240x240 px
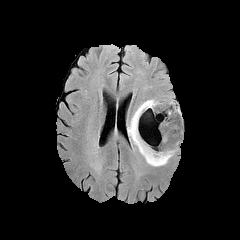
FLAIR magnetic resonance.
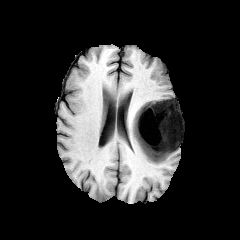
T1-weighted MR of the same slice.
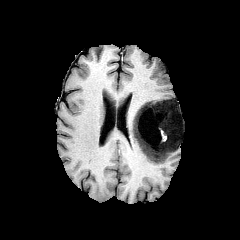
Post-contrast T1-weighted MRI of the same slice.
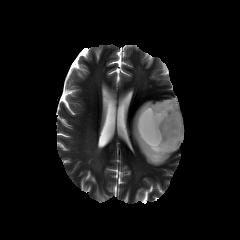
T2-weighted magnetic resonance.
Annotated regions:
* non-enhancing tumor core: (142,102,181,158)
* edema: (127,97,181,165), (171,105,181,130)